Computed tomography, Image width 400 mm 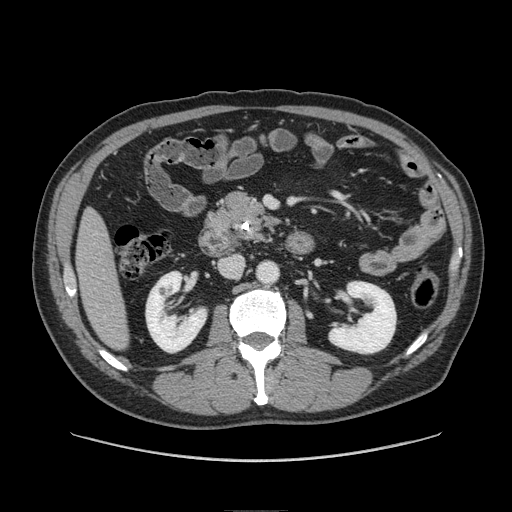
pancreas:
  - (202, 188, 284, 251)